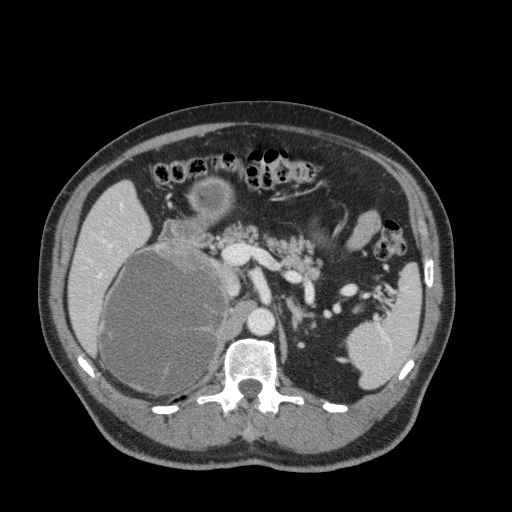
CT scan slice | Abdomen

Segmented structures:
- liver: 69:182:149:354